Brain, 240x240 px, Slice 53/155
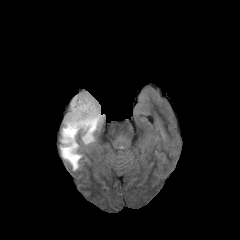
FLAIR MR.
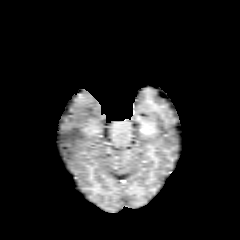
T1-weighted MRI.
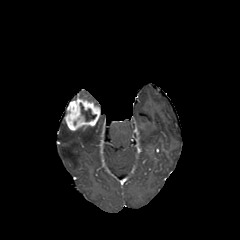
Same slice, post-contrast T1-weighted MRI.
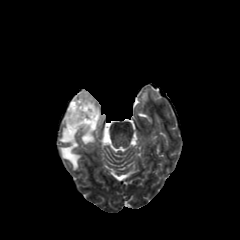
T2-weighted MR image.
Edema at [81, 114, 104, 144], [60, 124, 82, 170].
Non-enhancing tumor core at [81, 104, 96, 121].
Enhancing tumor at [63, 91, 100, 130].